FLAIR MR image.
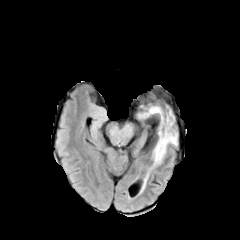
T1-weighted MR.
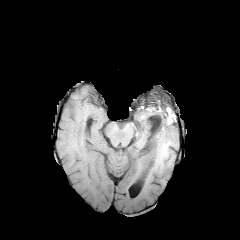
Post-contrast T1-weighted MR.
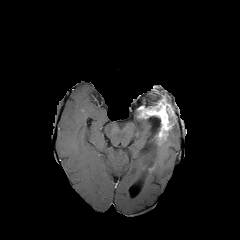
T2-weighted MR image.
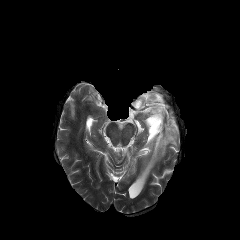
Segmented structures:
* edema: x1=141, y1=127, x2=178, y2=191
* enhancing tumor: x1=139, y1=101, x2=174, y2=143
* non-enhancing tumor core: x1=147, y1=116, x2=160, y2=133